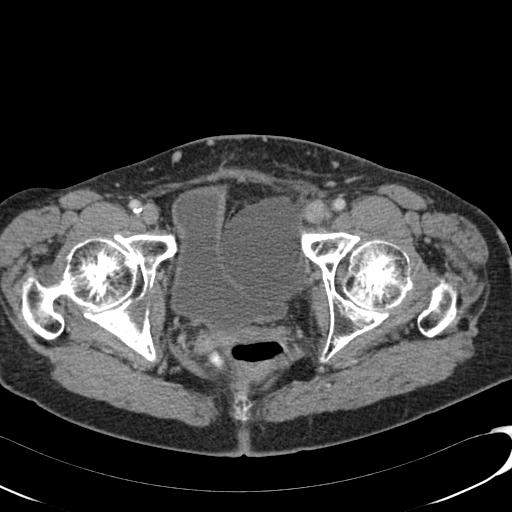
CT slice | Lower abdomen
Annotated regions:
* urinary bladder: [170,185,290,336]